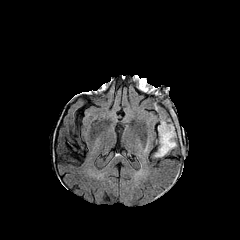
FLAIR MR image.
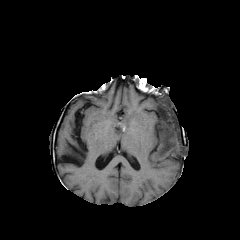
T1-weighted MR image.
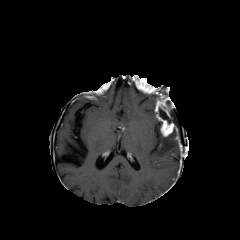
Post-contrast T1-weighted MR.
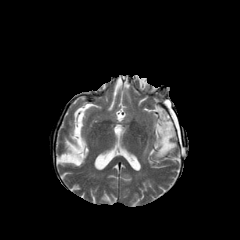
T2-weighted MR.
Brain; Image size 240x240
<segmentation>
  <enhancing_tumor>box=[157, 114, 177, 136]; box=[155, 95, 171, 112]</enhancing_tumor>
  <edema>box=[154, 134, 177, 158]; box=[143, 143, 149, 160]</edema>
  <non-enhancing_tumor_core>box=[158, 120, 181, 146]; box=[155, 103, 175, 124]; box=[158, 88, 167, 98]</non-enhancing_tumor_core>
</segmentation>